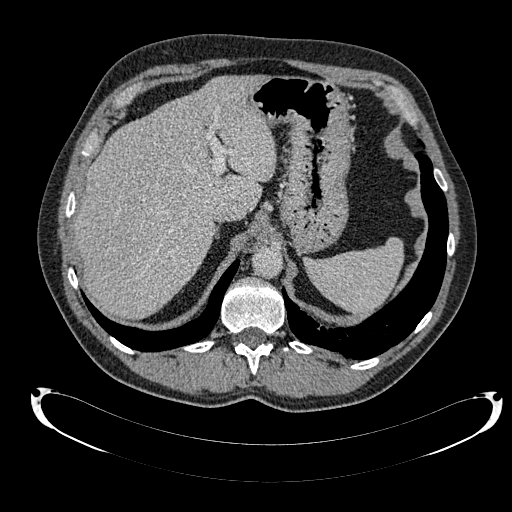

CT scan slice

Liver = [74,76,276,317].